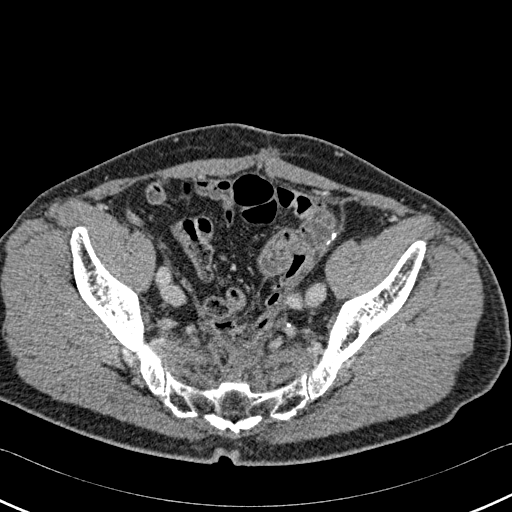 Computed tomography

{
  "bone": [
    "left=70, top=227, right=425, bottom=433"
  ]
}